CT slice; Image width 320 mm; Slice 472 of 519; Liver
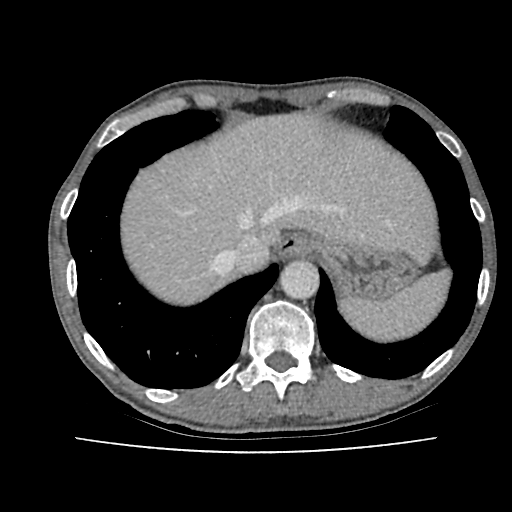 liver: bbox(123, 115, 439, 300)